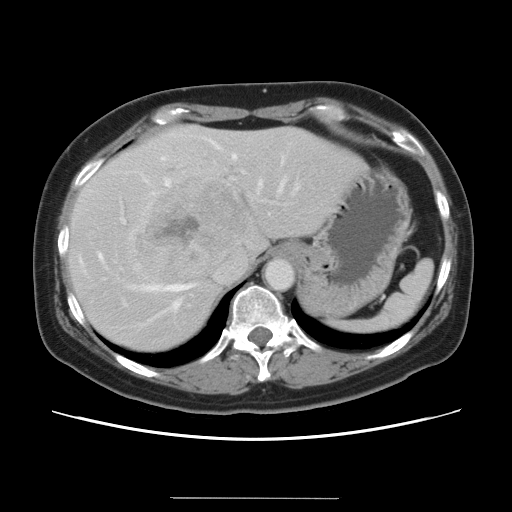
CT slice, 512x512 px

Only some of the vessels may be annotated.
The principal 15 hepatic vessel regions (of 22) are bounded by {"x1": 213, "y1": 143, "x2": 218, "y2": 149}, {"x1": 79, "y1": 258, "x2": 81, "y2": 263}, {"x1": 233, "y1": 155, "x2": 235, "y2": 159}, {"x1": 129, "y1": 235, "x2": 134, "y2": 239}, {"x1": 141, "y1": 286, "x2": 145, "y2": 289}, {"x1": 165, "y1": 180, "x2": 169, "y2": 186}, {"x1": 294, "y1": 184, "x2": 298, "y2": 190}, {"x1": 171, "y1": 301, "x2": 179, "y2": 312}, {"x1": 163, "y1": 285, "x2": 190, "y2": 291}, {"x1": 142, "y1": 311, "x2": 164, "y2": 325}, {"x1": 97, "y1": 253, "x2": 102, "y2": 259}, {"x1": 120, "y1": 219, "x2": 125, "y2": 224}, {"x1": 278, "y1": 179, "x2": 285, "y2": 192}, {"x1": 256, "y1": 181, "x2": 261, "y2": 192}, {"x1": 147, "y1": 286, "x2": 159, "y2": 290}. The liver tumor is bounded by {"x1": 136, "y1": 176, "x2": 247, "y2": 279}.